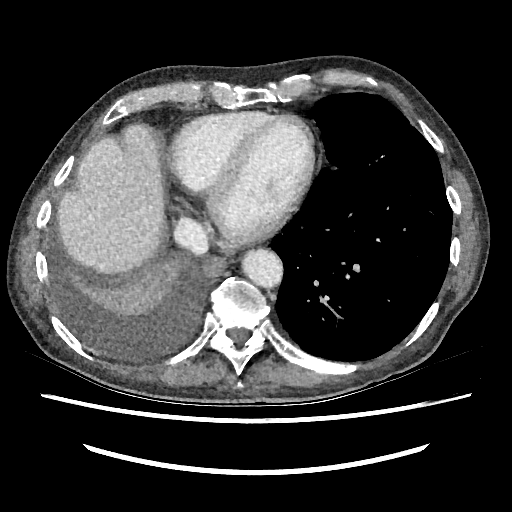 Image size 512x512 | Computed tomography

Liver: bounding box 59 125 163 273.